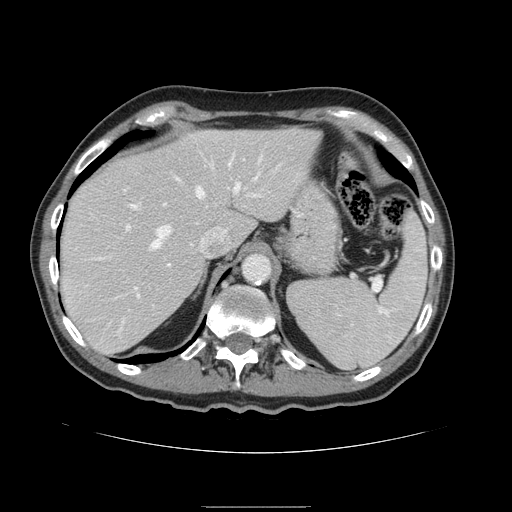
CT slice | 512x512
The spleen appears at left=287, top=213, right=427, bottom=369.